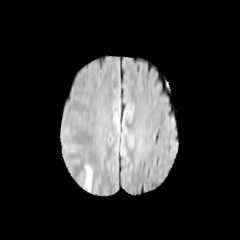
FLAIR MR.
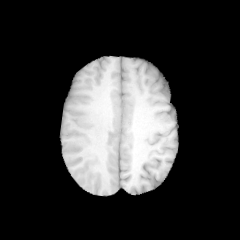
T1-weighted MRI of the same slice.
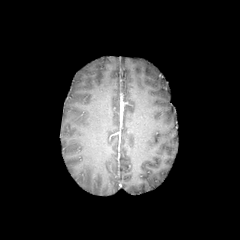
Same slice, post-contrast T1-weighted MR image.
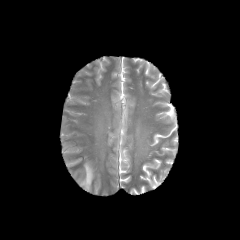
T2-weighted MR.
Head | 240x240 px
The edema is at 82,164,92,189.